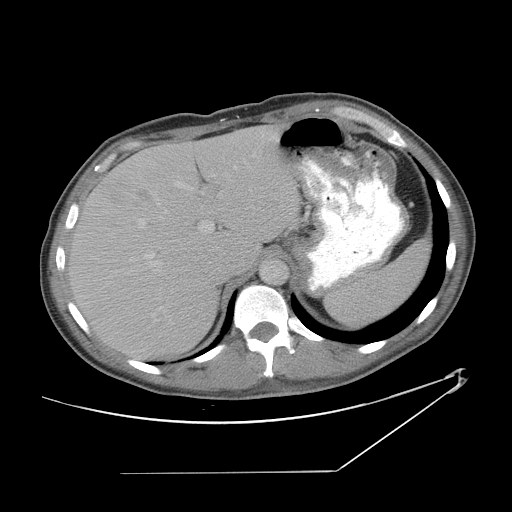

Computed tomography; Abdomen
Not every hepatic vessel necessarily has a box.
Findings:
• hepatic vessel: region(174, 181, 192, 189); region(153, 313, 155, 315); region(150, 191, 168, 213); region(219, 193, 221, 195); region(145, 254, 161, 270); region(225, 174, 231, 180); region(234, 166, 237, 169); region(140, 219, 144, 226); region(160, 307, 161, 309); region(211, 172, 214, 176); region(200, 221, 213, 232)